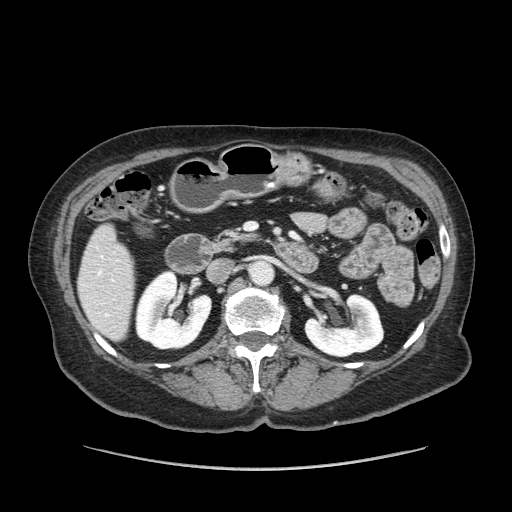

CT slice. Pancreas: bounding box bbox(215, 232, 256, 251).